Computed tomography | Thorax
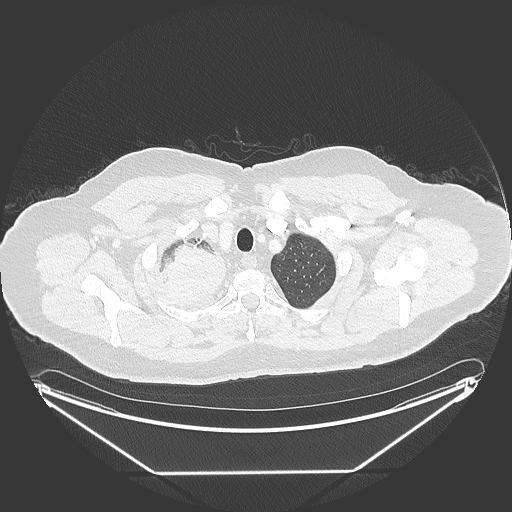

Lung tumor — (left=159, top=236, right=224, bottom=303).